CT scan slice; Abdomen 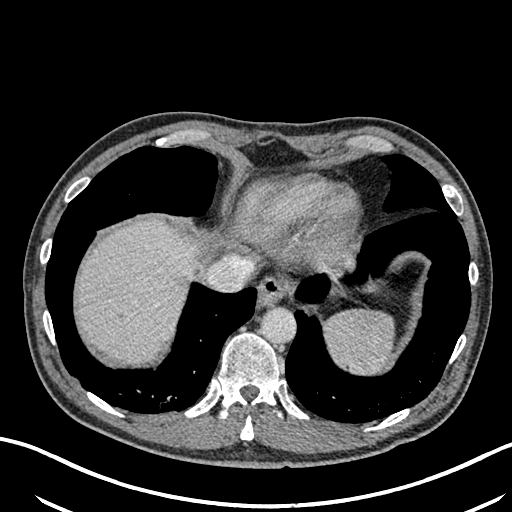
Liver at (x1=75, y1=220, x2=194, y2=363).